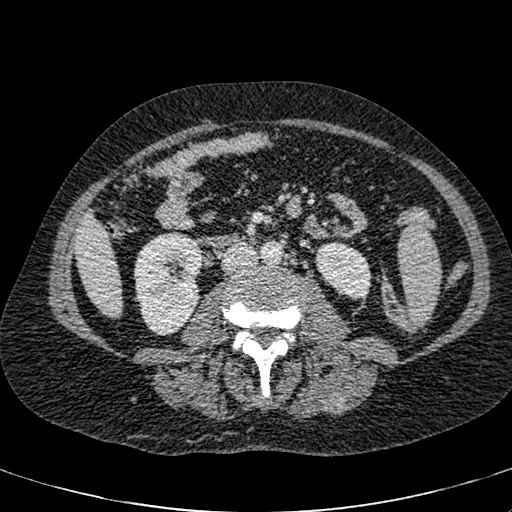

Abdomen | CT scan slice

The liver appears at (left=75, top=211, right=121, bottom=314). 2 kidney regions are bounded by (left=316, top=243, right=369, bottom=297), (left=135, top=233, right=201, bottom=334).